CT.

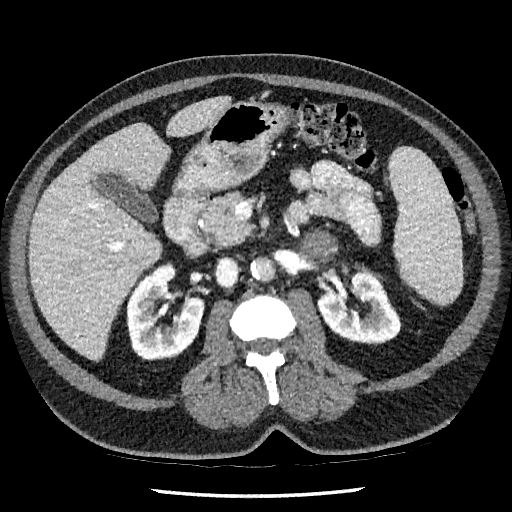
2 kidney regions are located at [127, 265, 203, 358], [318, 273, 399, 342]. 2 liver regions are bounded by [30, 124, 169, 359], [167, 96, 229, 136].